FLAIR MR image.
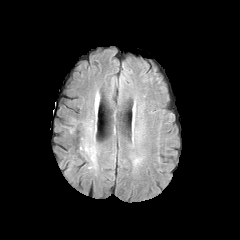
T1-weighted magnetic resonance.
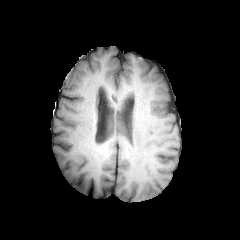
Post-contrast T1-weighted MR.
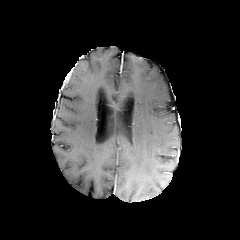
T2-weighted magnetic resonance.
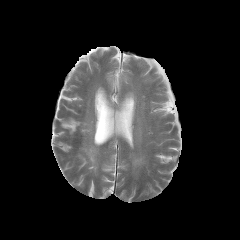
Brain
Segmented structures:
* edema: 133 157 143 165